Computed tomography; Liver

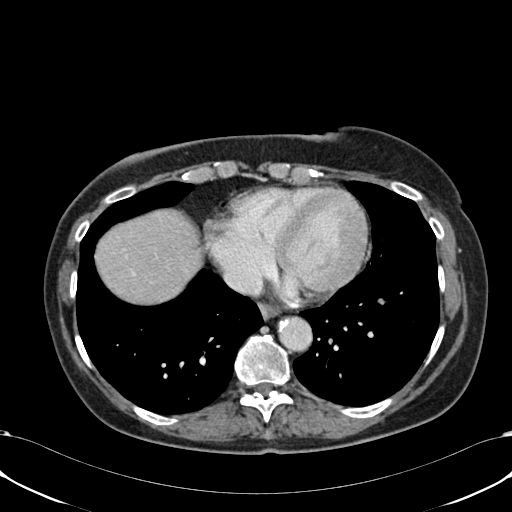

{
  "liver": [
    "<box>96,212,197,302</box>"
  ]
}